CT image, 512x512 px 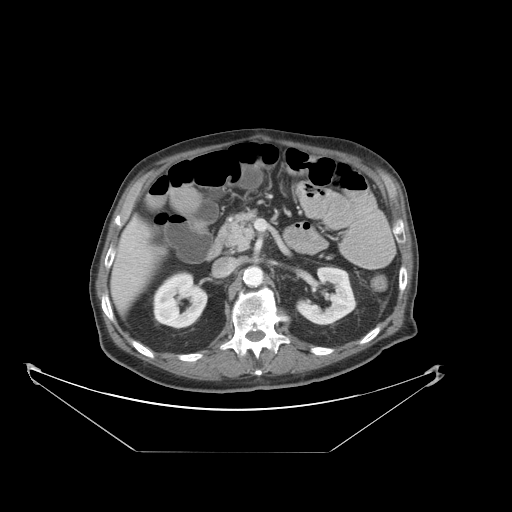 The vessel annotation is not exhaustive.
Hepatic vessel at (132, 277, 138, 280).